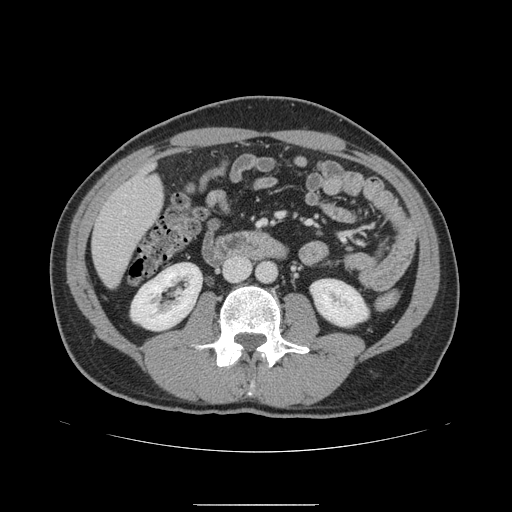

CT slice; 512x512 px; Abdomen

Pancreas: {"x1": 253, "y1": 231, "x2": 266, "y2": 236}.